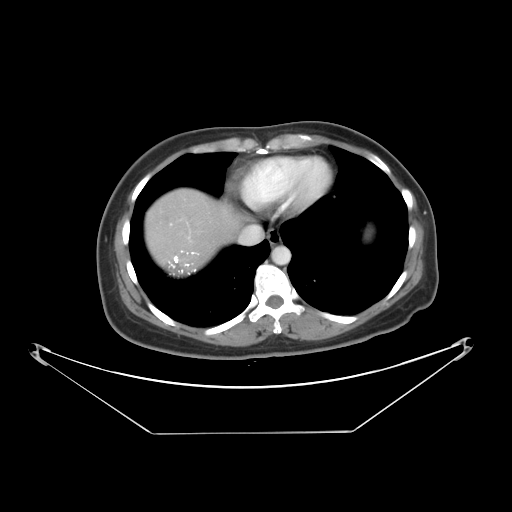

Image size 512x512; CT
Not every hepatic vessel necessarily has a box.
Liver tumor = left=164, top=250, right=196, bottom=275.